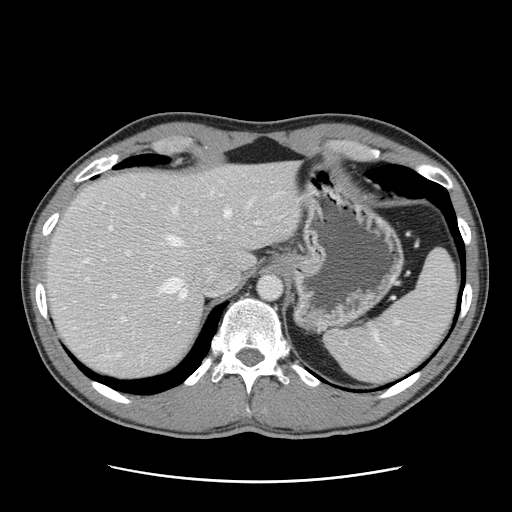
CT scan slice
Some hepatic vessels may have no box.
The top 15 hepatic vessel regions (of 16) are located at box(149, 266, 150, 270); box(224, 208, 229, 216); box(167, 236, 181, 245); box(162, 277, 185, 297); box(255, 221, 259, 223); box(108, 226, 111, 229); box(84, 258, 88, 262); box(194, 210, 196, 212); box(112, 294, 115, 297); box(248, 200, 252, 205); box(141, 193, 144, 196); box(126, 251, 129, 253); box(116, 353, 119, 356); box(121, 317, 125, 320); box(171, 206, 176, 213).